Image size 512x512; Slice index 14; CT scan slice 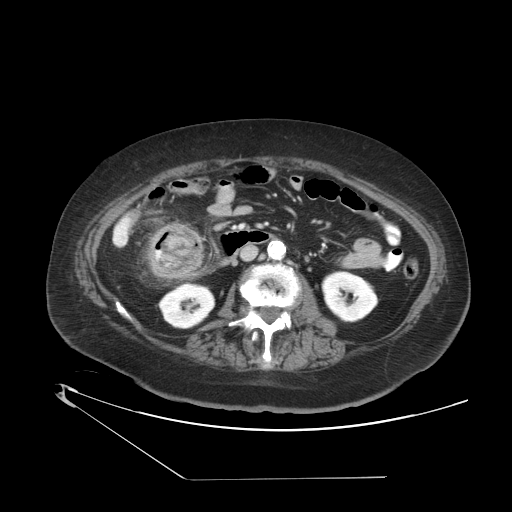 Colon tumor — <bbox>148, 224, 203, 278</bbox>.